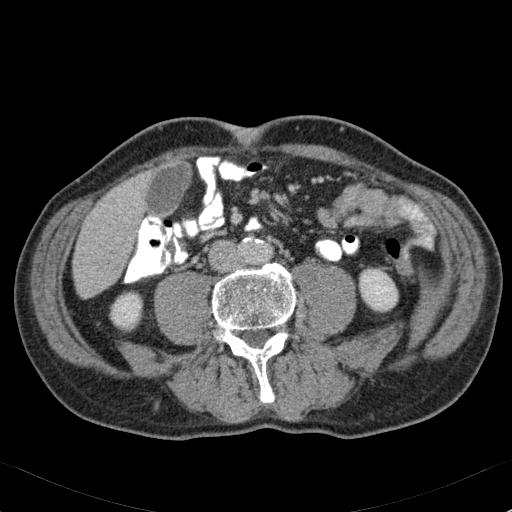

CT image, Liver
Kidney at <bbox>360, 269, 397, 310</bbox>, <bbox>112, 294, 140, 326</bbox>.
Liver at <bbox>74, 172, 146, 298</bbox>.